Image size 512x512 | Computed tomography 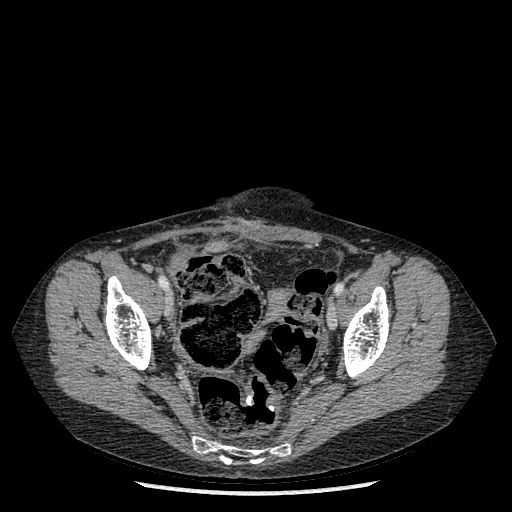 bone: rect(105, 276, 151, 369); rect(343, 285, 389, 378); rect(192, 436, 290, 464)